CT scan slice. Lower abdomen. 512x512 px. 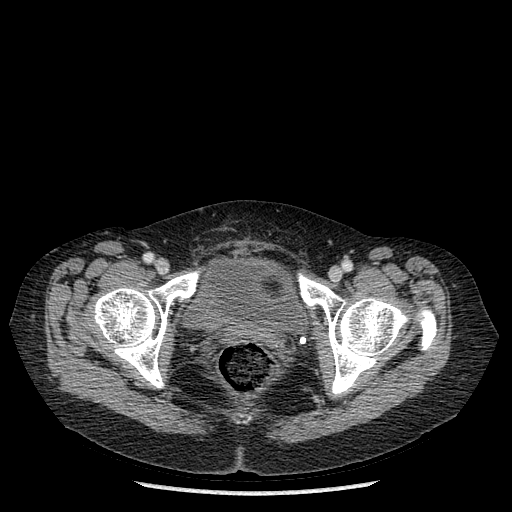
3 bone regions appear at [298,273,410,396], [414,307,437,350], [90,271,199,388]. The urinary bladder appears at [188,255,303,342].